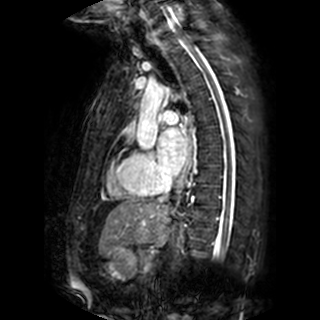

Magnetic resonance

The left atrium appears at 158, 127, 186, 175.